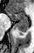
34x53 px; MR image
Annotated regions:
- anterior hippocampus: 7:12:28:23
- posterior hippocampus: 15:24:28:32, 20:33:21:34